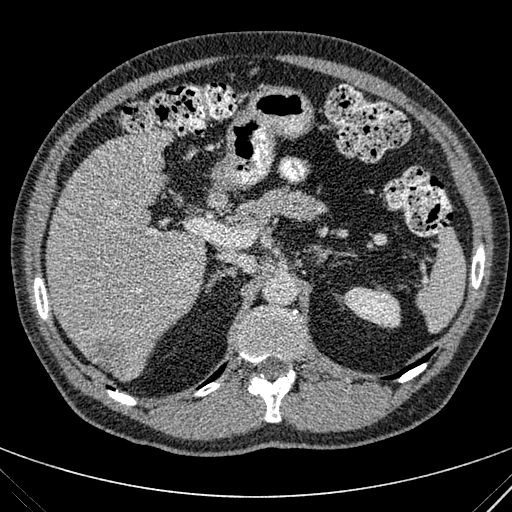 CT scan slice; Liver
Kidney: 344 287 399 327.
Liver: 46 129 203 379.
Focal liver lesion: 84 333 131 372.